Head.
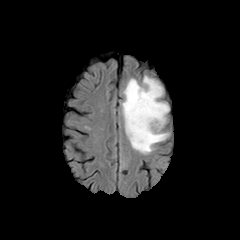
FLAIR MR.
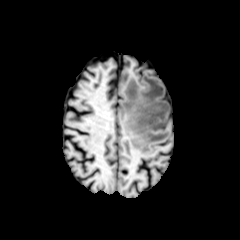
T1-weighted magnetic resonance of the same slice.
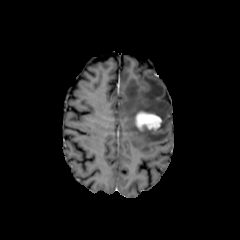
Post-contrast T1-weighted MRI.
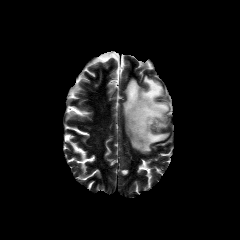
T2-weighted magnetic resonance.
Segmented structures:
- enhancing tumor: (x1=135, y1=111, x2=161, y2=130)
- edema: (x1=122, y1=75, x2=169, y2=153)